Image width 35 mm | MR

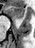 The anterior hippocampus is at x1=7 y1=5 x2=24 y2=18.